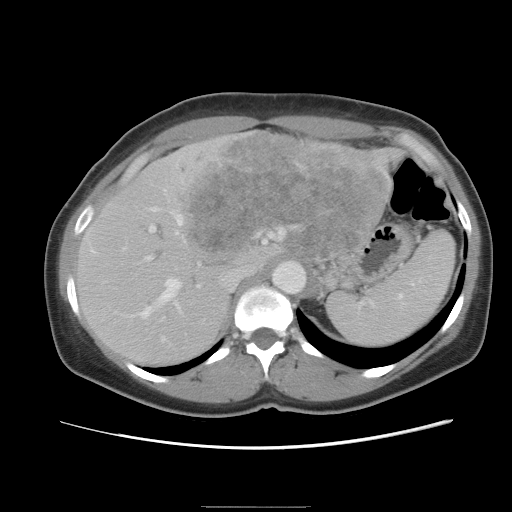 Abdomen | CT
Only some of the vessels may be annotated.
Hepatic vessel: box(152, 207, 157, 210); box(137, 306, 152, 316); box(150, 226, 154, 230); box(176, 304, 179, 310); box(173, 212, 182, 223); box(161, 336, 165, 340); box(175, 231, 177, 232); box(161, 318, 163, 319); box(156, 278, 179, 304); box(91, 249, 93, 250); box(197, 262, 199, 264); box(218, 251, 262, 291); box(146, 255, 151, 258); box(197, 285, 199, 286).
Liver tumor: box(181, 135, 384, 266).